CT; Image size 512x512; Abdomen; Slice index 20 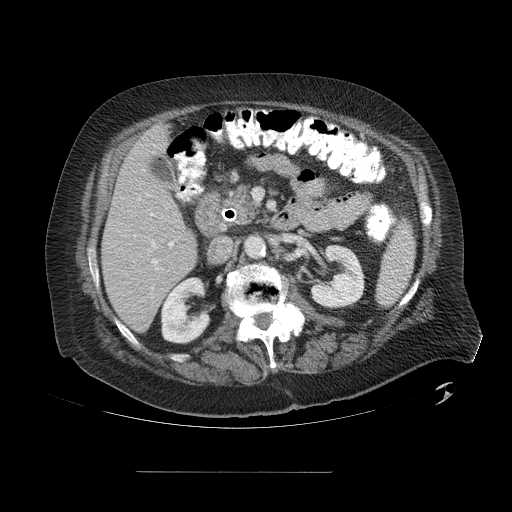 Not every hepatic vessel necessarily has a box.
Hepatic vessel = (168, 242, 172, 245), (151, 240, 156, 247), (142, 169, 144, 170), (151, 286, 152, 288), (134, 234, 135, 236), (152, 259, 161, 269), (137, 197, 140, 199).